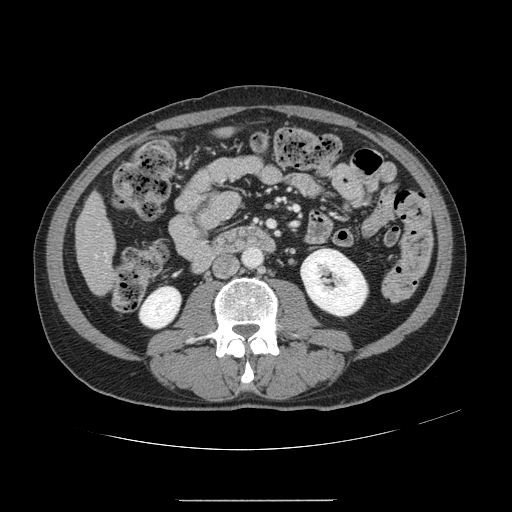
Image size 512x512, CT image, Liver
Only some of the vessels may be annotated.
<segmentation>
  <hepatic_vessel>x1=104, y1=252, x2=106, y2=256</hepatic_vessel>
</segmentation>